CT scan slice; 512x512 px 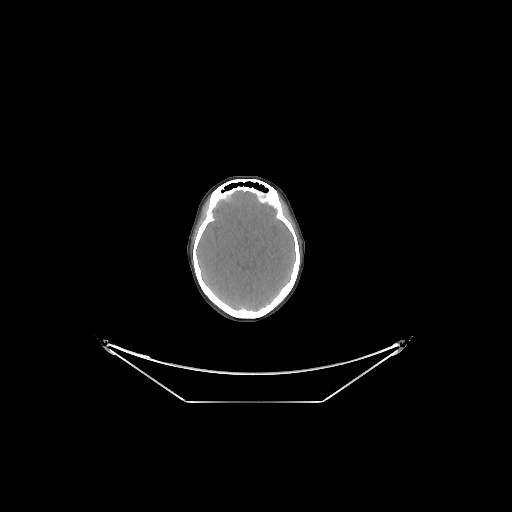
{
  "brain": [
    "box(196, 190, 295, 311)"
  ]
}